Liver. CT slice. Field of view 313x313 mm. 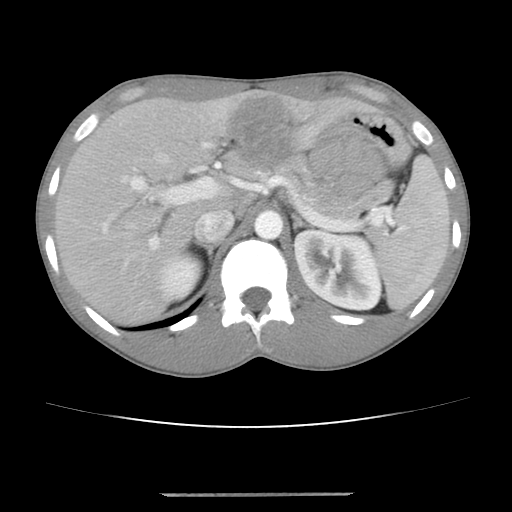
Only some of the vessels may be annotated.
Liver tumor — bbox(219, 95, 302, 167).
Hepatic vessel — bbox(161, 166, 217, 204); bbox(204, 142, 210, 147); bbox(149, 237, 159, 248); bbox(128, 176, 152, 195); bbox(215, 163, 221, 168).